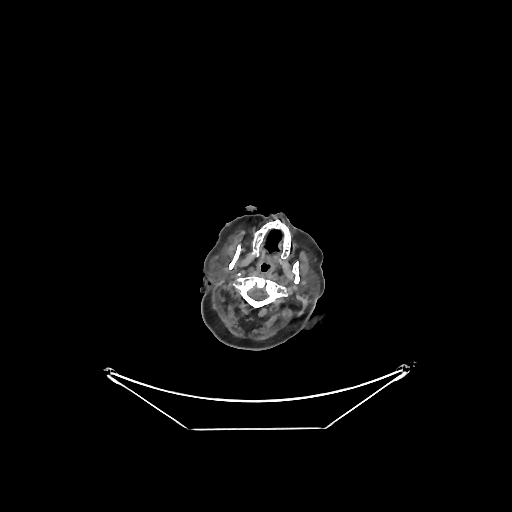

Brain, CT image

The brain is at region(247, 285, 268, 300).